FLAIR MR.
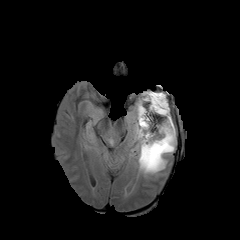
T1-weighted MR.
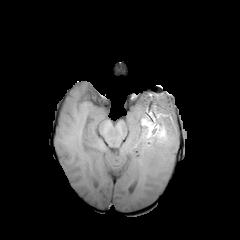
Post-contrast T1-weighted magnetic resonance.
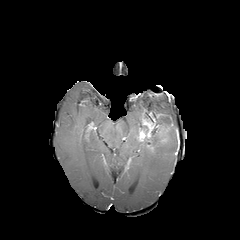
T2-weighted magnetic resonance.
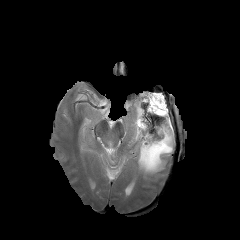
Head
Non-enhancing tumor core: bounding box x1=143 y1=110 x2=164 y2=138.
Edema: bounding box x1=92 y1=114 x2=99 y2=123, x1=104 y1=151 x2=112 y2=162, x1=124 y1=91 x2=176 y2=176.
Enhancing tumor: bounding box x1=137 y1=128 x2=150 y2=140.